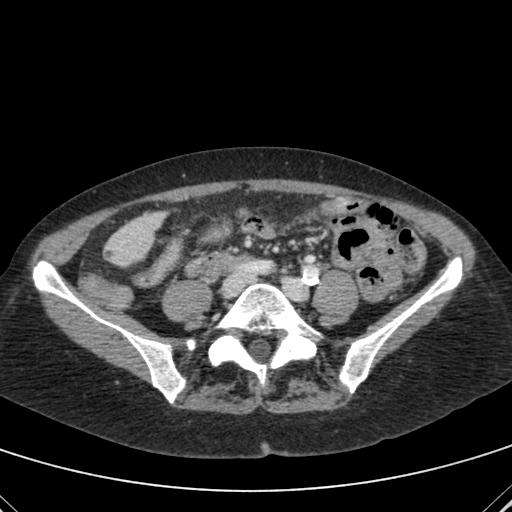

CT scan slice
The liver appears at l=106, t=212, r=164, b=263. The focal liver lesion is located at l=105, t=249, r=116, b=258.